Slice index 408 | Field of view 351x351 mm | Chest | CT | 512x512
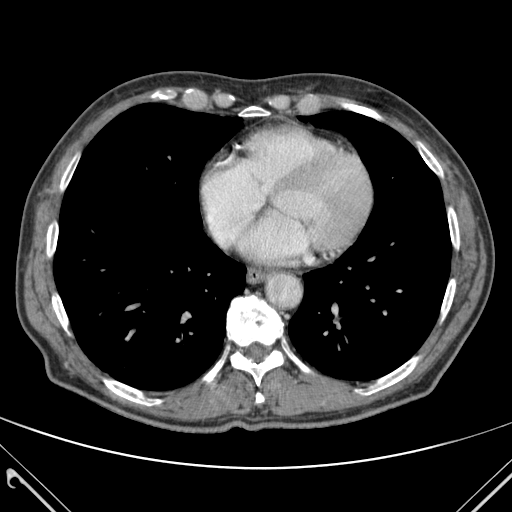

15 bone regions are located at bbox(343, 104, 382, 118); bbox(60, 157, 76, 193); bbox(441, 279, 455, 318); bbox(47, 217, 57, 258); bbox(231, 351, 282, 385); bbox(104, 380, 160, 405); bbox(227, 295, 283, 345); bbox(288, 353, 309, 372); bbox(419, 143, 442, 175); bbox(239, 106, 269, 116); bbox(360, 357, 417, 394); bbox(448, 208, 459, 247); bbox(204, 360, 223, 381); bbox(52, 290, 67, 330); bbox(256, 393, 263, 402). 2 lung regions appear at bbox(288, 111, 451, 379); bbox(53, 103, 246, 389).